CT slice | Field of view 386x386 mm
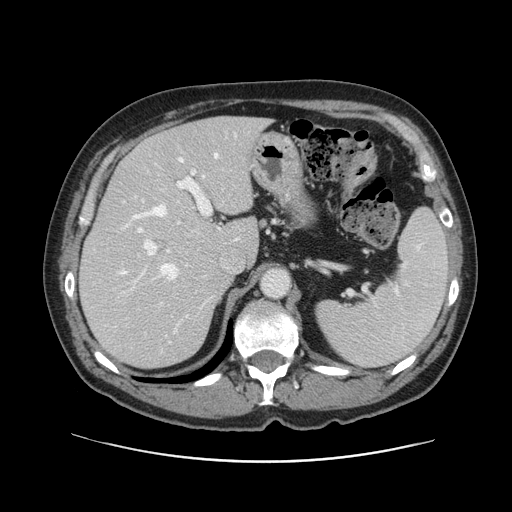 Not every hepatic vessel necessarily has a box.
Hepatic vessel: [123,224,128,228], [177,182,182,187], [132,215,140,219], [174,329,175,331], [167,250,169,251], [161,264,176,278], [119,270,126,273], [138,228,141,231], [215,153,217,157], [179,158,182,161], [143,205,165,215], [144,240,156,254], [186,315,187,317], [191,170,194,173].